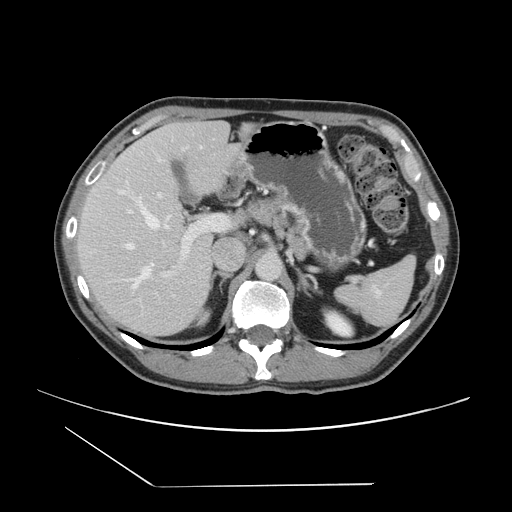
Computed tomography | Liver

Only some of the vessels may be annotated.
hepatic_vessel:
  - <bbox>130, 281, 133, 285</bbox>
  - <bbox>163, 243, 164, 245</bbox>
  - <bbox>157, 156, 163, 161</bbox>
  - <bbox>182, 146, 187, 150</bbox>
  - <bbox>136, 299, 139, 301</bbox>
  - <bbox>168, 274, 169, 275</bbox>
  - <bbox>154, 227, 158, 229</bbox>
  - <bbox>141, 204, 142, 206</bbox>
  - <bbox>149, 275, 151, 277</bbox>
  - <bbox>107, 281, 108, 283</bbox>